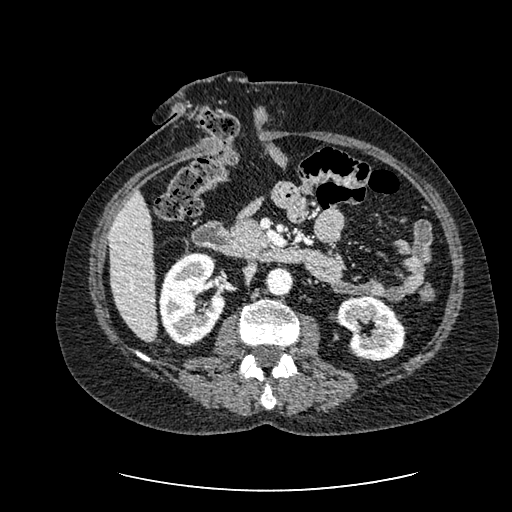
Image size 512x512 | Computed tomography
{
  "kidney": [
    "box=[338, 297, 404, 360]",
    "box=[160, 253, 223, 344]"
  ],
  "liver": [
    "box=[110, 189, 156, 340]"
  ]
}